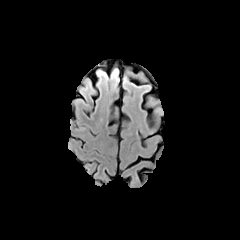
FLAIR MR image.
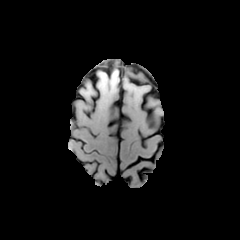
T1-weighted MRI of the same slice.
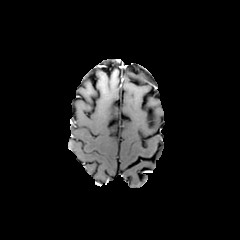
Post-contrast T1-weighted MR of the same slice.
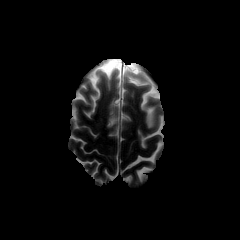
T2-weighted MR of the same slice.
240x240 px | Head
{
  "edema": [
    "x1=98, y1=72, x2=116, y2=81"
  ]
}